Abdomen. Computed tomography. 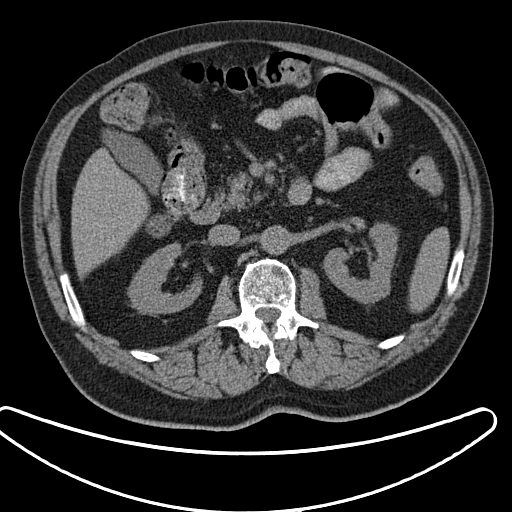

Spleen: bbox(410, 230, 449, 310).